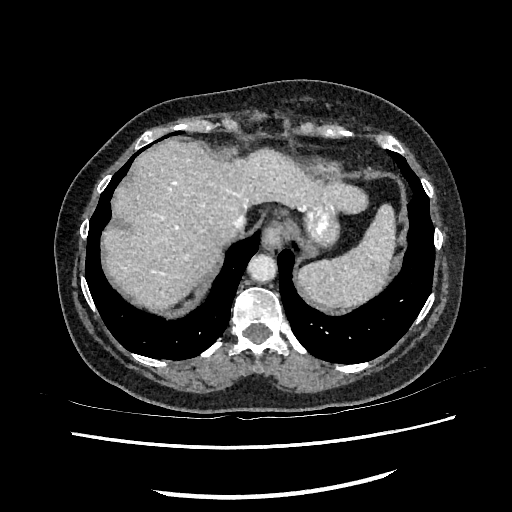
Abdomen; CT

Liver — rect(103, 140, 365, 307).